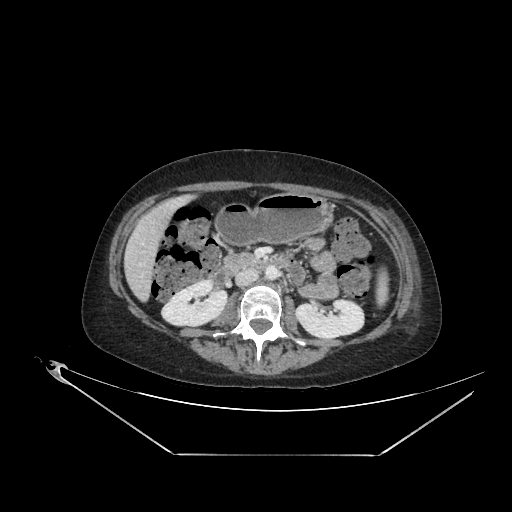 Liver | CT | 512x512
Kidney at bbox(296, 300, 363, 338); bbox(162, 280, 226, 325).
Liver at bbox(120, 194, 190, 303).